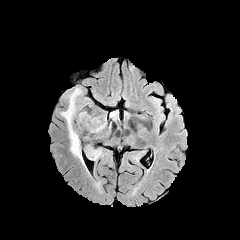
FLAIR magnetic resonance.
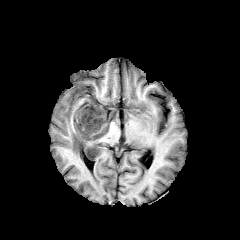
T1-weighted MRI of the same slice.
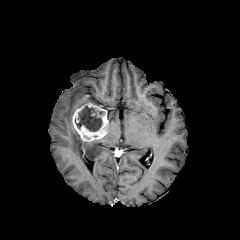
Same slice, post-contrast T1-weighted MR.
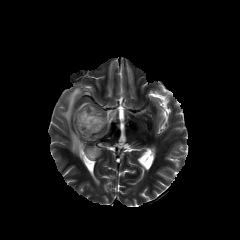
Same slice, T2-weighted MR.
240x240
{
  "edema": [
    "[x1=109, y1=110, x2=118, y2=121]",
    "[x1=59, y1=86, x2=83, y2=163]",
    "[x1=85, y1=145, x2=104, y2=160]"
  ],
  "enhancing_tumor": [
    "[x1=72, y1=103, x2=108, y2=141]"
  ],
  "non-enhancing_tumor_core": [
    "[x1=75, y1=106, x2=104, y2=131]"
  ]
}